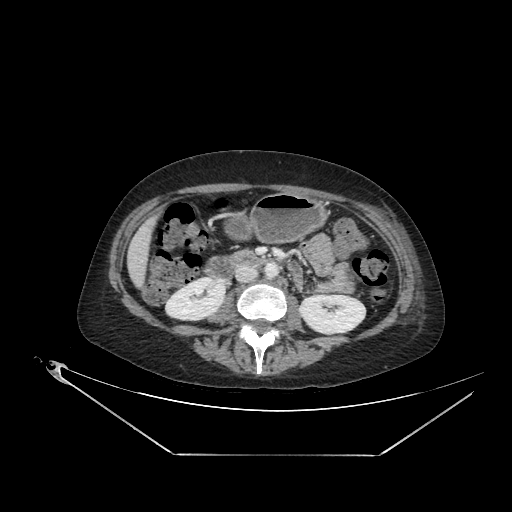

CT image | 512x512
Kidney — box(299, 295, 365, 333); box(166, 278, 224, 319).
Liver — box(124, 224, 153, 287).